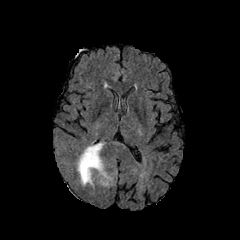
FLAIR MR.
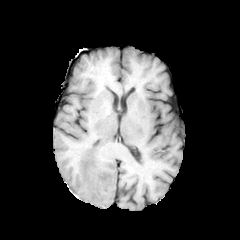
T1-weighted MR image.
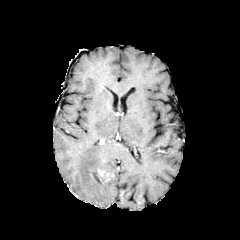
Post-contrast T1-weighted MRI of the same slice.
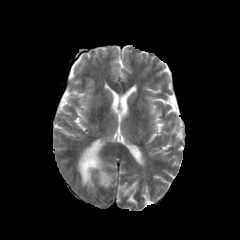
T2-weighted MR image of the same slice.
Brain
<segmentation>
  <enhancing_tumor>{"x1": 98, "y1": 168, "x2": 111, "y2": 184}</enhancing_tumor>
  <edema>{"x1": 77, "y1": 143, "x2": 103, "y2": 185}</edema>
</segmentation>